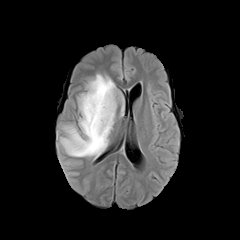
FLAIR MR.
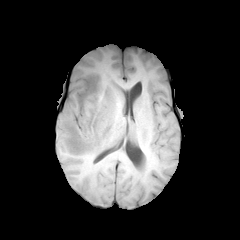
T1-weighted MRI.
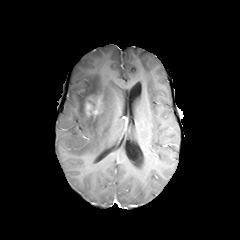
Post-contrast T1-weighted MRI of the same slice.
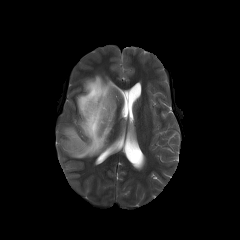
T2-weighted MRI.
Head.
Findings:
* non-enhancing tumor core: l=87, t=96, r=102, b=114
* edema: l=60, t=74, r=124, b=159